Slice index 129
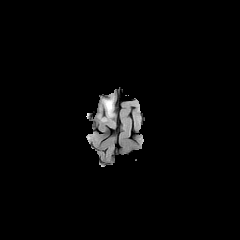
FLAIR magnetic resonance.
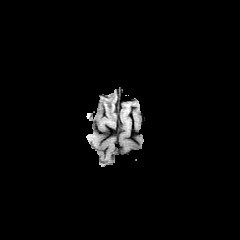
T1-weighted MRI of the same slice.
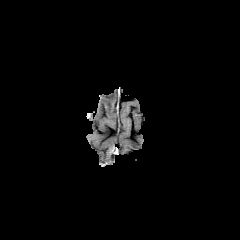
Post-contrast T1-weighted MR image of the same slice.
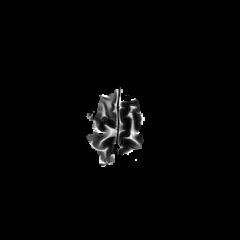
T2-weighted MR.
Edema: bounding box box=[97, 94, 113, 121].
Non-enhancing tumor core: bounding box box=[103, 98, 113, 115].